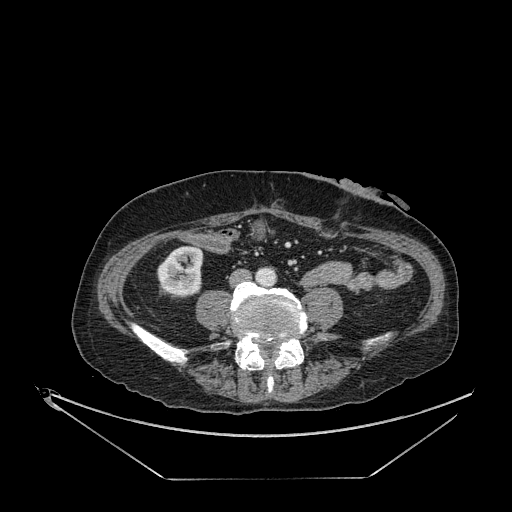

CT
kidney: bbox=[158, 246, 202, 296]